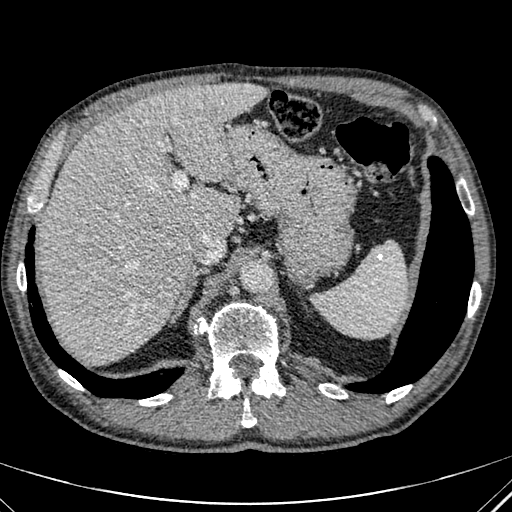 CT slice
Liver = (40,83,267,362).